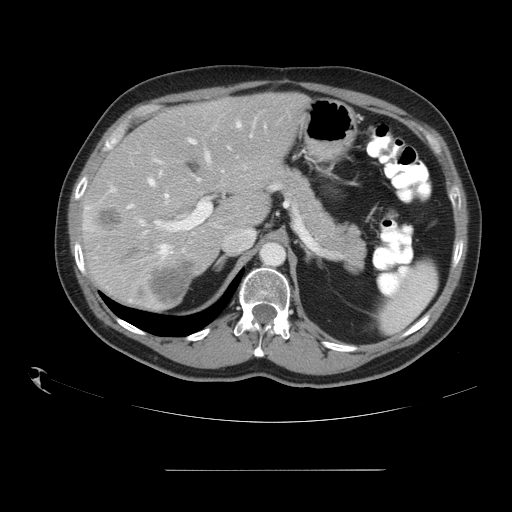 CT, Abdomen
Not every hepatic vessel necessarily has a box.
2 liver tumor regions appear at <bbox>95, 206, 120, 228</bbox>, <bbox>147, 258, 196, 306</bbox>. 14 hepatic vessel regions appear at <bbox>236, 121, 240, 126</bbox>, <bbox>165, 201, 167, 203</bbox>, <bbox>155, 220, 160, 225</bbox>, <bbox>250, 134, 252, 136</bbox>, <bbox>165, 201, 211, 230</bbox>, <bbox>148, 179, 154, 185</bbox>, <bbox>139, 219, 144, 225</bbox>, <bbox>205, 151, 209, 161</bbox>, <bbox>188, 138, 195, 143</bbox>, <bbox>128, 204, 132, 207</bbox>, <bbox>227, 146, 229, 148</bbox>, <bbox>159, 171, 161, 175</bbox>, <bbox>165, 194, 168, 197</bbox>, <bbox>197, 178, 199, 180</bbox>.